FLAIR magnetic resonance.
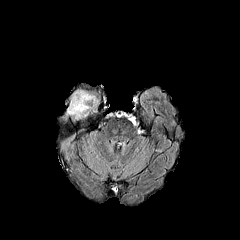
T1-weighted magnetic resonance.
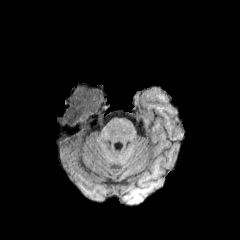
Post-contrast T1-weighted magnetic resonance.
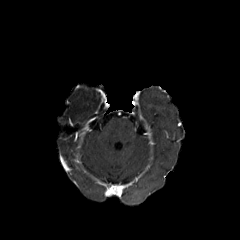
T2-weighted MR.
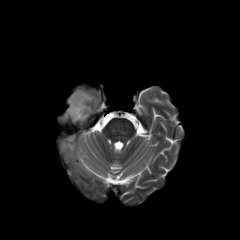
240x240
2 edema regions are bounded by [x1=62, y1=88, x2=101, y2=122], [x1=60, y1=135, x2=75, y2=153].